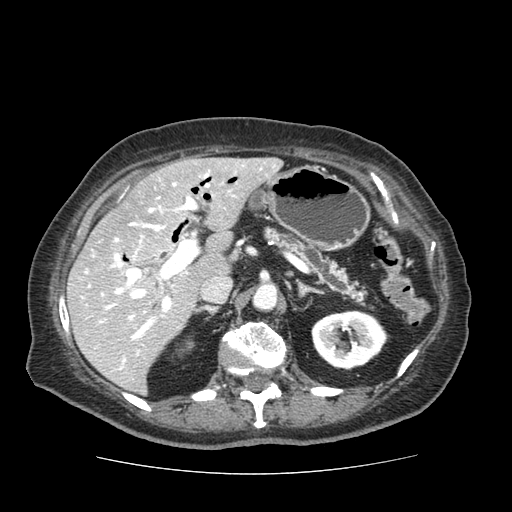 Computed tomography.

Segmented structures:
• pancreas: (266,230,365,301)